Image size 240x240; Head
FLAIR MR.
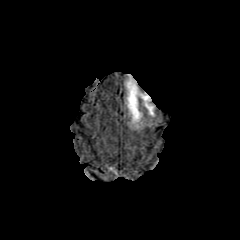
T1-weighted MR.
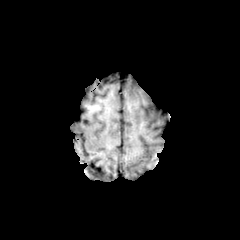
Post-contrast T1-weighted magnetic resonance.
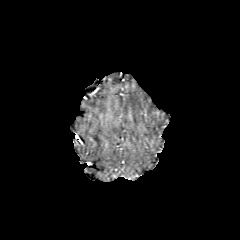
T2-weighted MR.
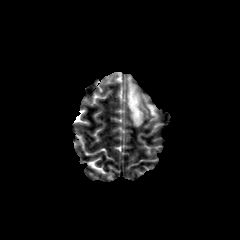
Edema = {"x1": 126, "y1": 78, "x2": 153, "y2": 124}.